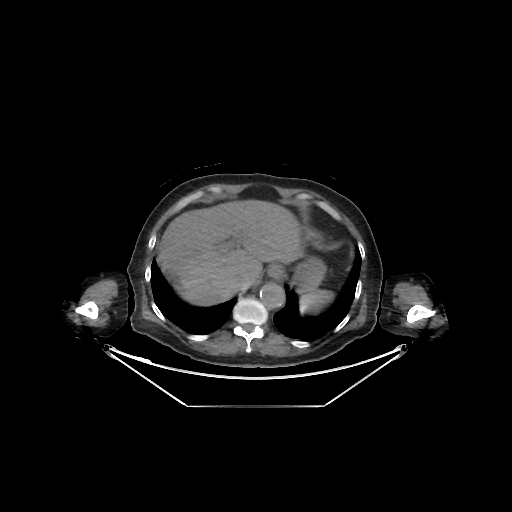

Computed tomography; 512x512

bone:
  - [x1=292, y1=341, x2=308, y2=347]
  - [x1=145, y1=267, x2=150, y2=281]
  - [x1=359, y1=243, x2=364, y2=257]
  - [x1=152, y1=303, x2=164, y2=320]
  - [x1=407, y1=305, x2=435, y2=322]
  - [x1=355, y1=281, x2=361, y2=298]
  - [x1=336, y1=316, x2=348, y2=330]
  - [x1=189, y1=335, x2=207, y2=340]
  - [x1=234, y1=298, x2=266, y2=351]
  - [x1=75, y1=301, x2=98, y2=319]
  - [x1=149, y1=236, x2=155, y2=248]
liver:
  - [x1=157, y1=201, x2=299, y2=305]
lung:
  - [x1=150, y1=259, x2=237, y2=334]
  - [x1=273, y1=246, x2=361, y2=340]